CT; 512x512 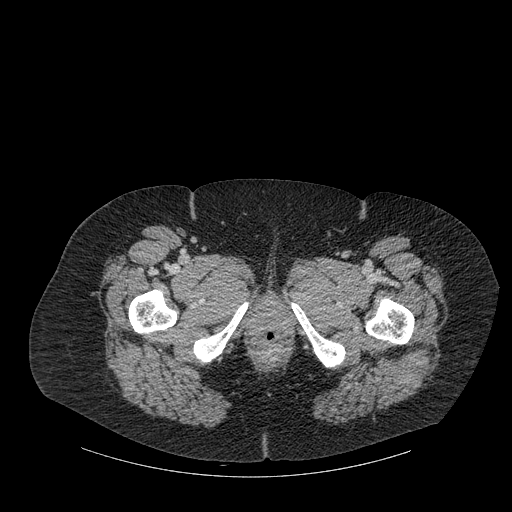 bone: (291, 303, 345, 366), (129, 289, 176, 333), (194, 302, 247, 361), (366, 299, 414, 343)